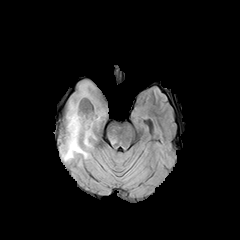
FLAIR magnetic resonance.
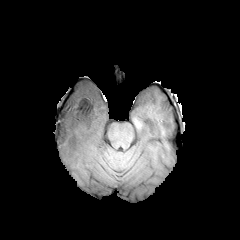
Same slice, T1-weighted MRI.
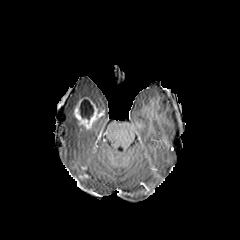
Post-contrast T1-weighted MR.
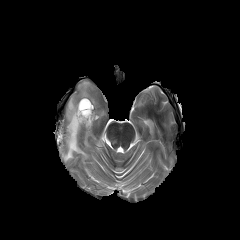
T2-weighted magnetic resonance of the same slice.
240x240. Head.
Findings:
* enhancing tumor: box=[73, 104, 103, 129]
* non-enhancing tumor core: box=[76, 98, 102, 118]
* edema: box=[59, 83, 97, 167]